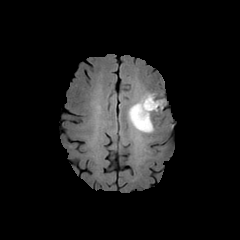
FLAIR MR.
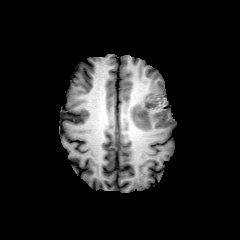
T1-weighted magnetic resonance.
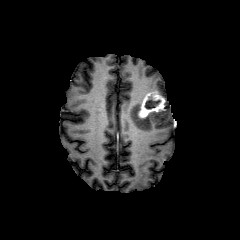
Same slice, post-contrast T1-weighted MRI.
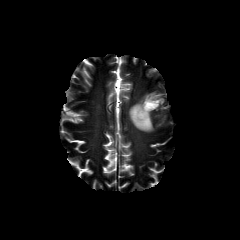
T2-weighted MR image.
Brain. Image size 240x240.
* non-enhancing tumor core: box=[145, 99, 160, 108]
* edema: box=[127, 93, 155, 133]
* enhancing tumor: box=[137, 92, 165, 118]